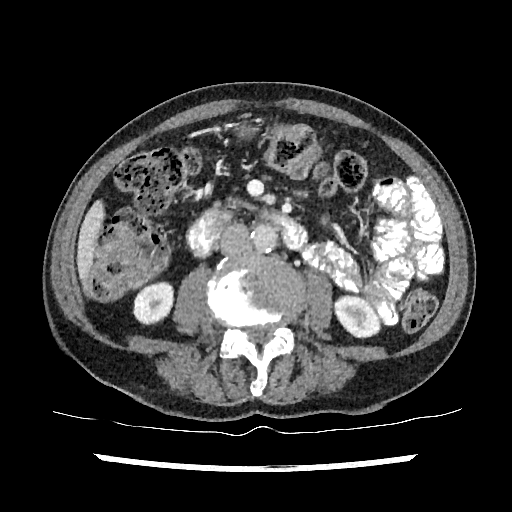 CT slice. liver:
  - x1=77 y1=200 x2=103 y2=277
kidney:
  - x1=335 y1=297 x2=378 y2=335
  - x1=135 y1=284 x2=172 y2=321